Liver, CT, Slice 56/168
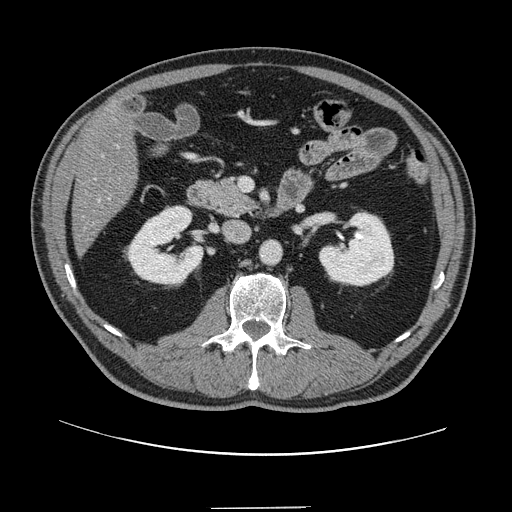
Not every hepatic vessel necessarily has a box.
<segmentation>
  <hepatic_vessel>bbox=[98, 199, 100, 201]</hepatic_vessel>
</segmentation>